Brain; Field of view 240 mm wide, 1.00 mm slice spacing; Slice index 125
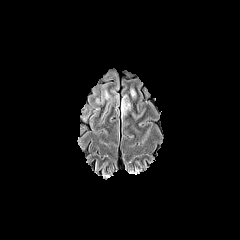
FLAIR MRI.
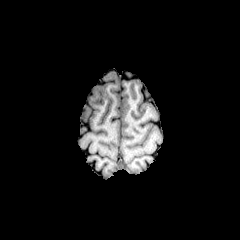
Same slice, T1-weighted MR.
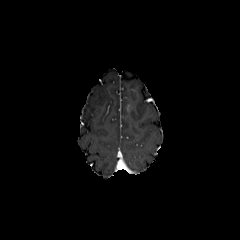
Post-contrast T1-weighted MR.
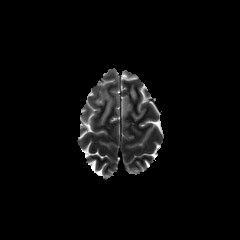
T2-weighted MR.
2 edema regions appear at 104, 90, 113, 104; 121, 97, 132, 116.